CT 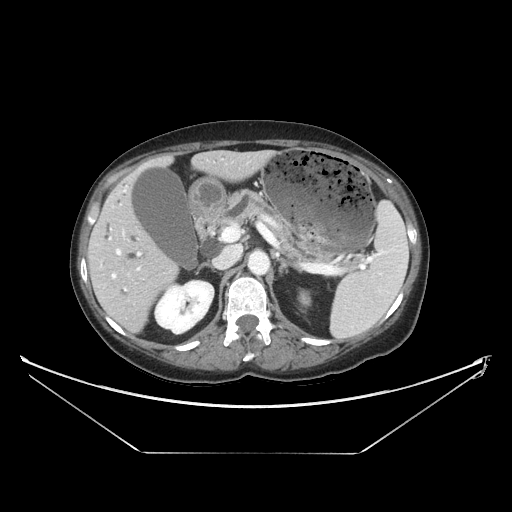
Pancreas: [223, 190, 362, 270].